CT slice | Image size 512x512

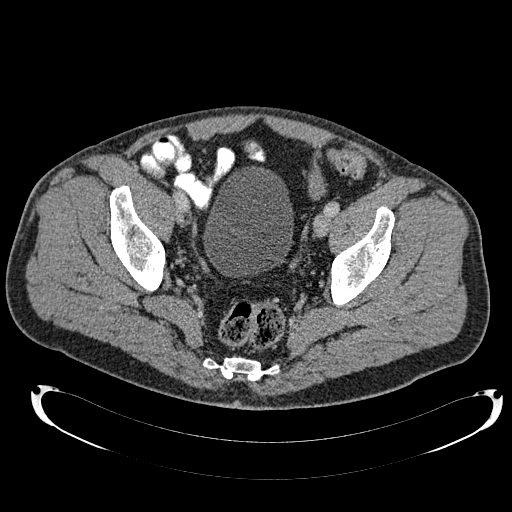
Segmented structures:
- urinary bladder: [203, 166, 293, 276]